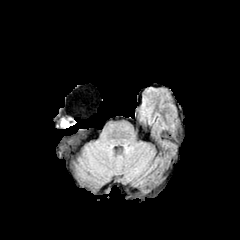
FLAIR magnetic resonance.
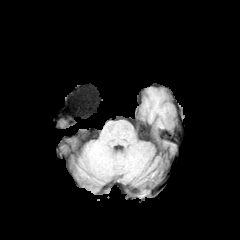
T1-weighted MR image.
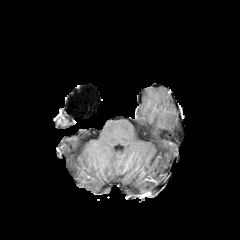
Post-contrast T1-weighted MRI.
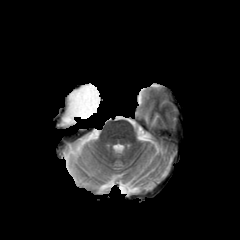
T2-weighted MRI.
Brain
The non-enhancing tumor core is located at (x1=60, y1=116, x2=73, y2=125).